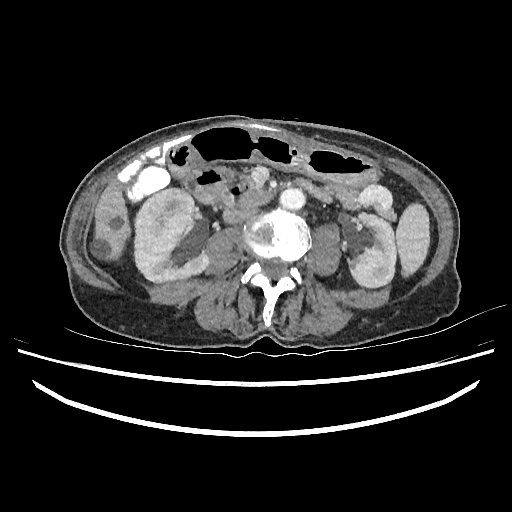
Abdomen. CT.

Liver lesion = (91, 240, 109, 259), (113, 216, 121, 227).
Liver = (94, 180, 131, 260).
Kidney = (135, 189, 209, 282), (351, 213, 396, 287).